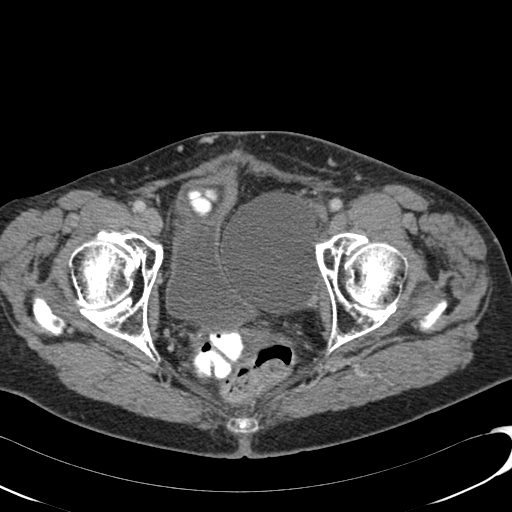
CT, Pelvis
{
  "urinary_bladder": [
    "<box>165,166,262,331</box>"
  ]
}